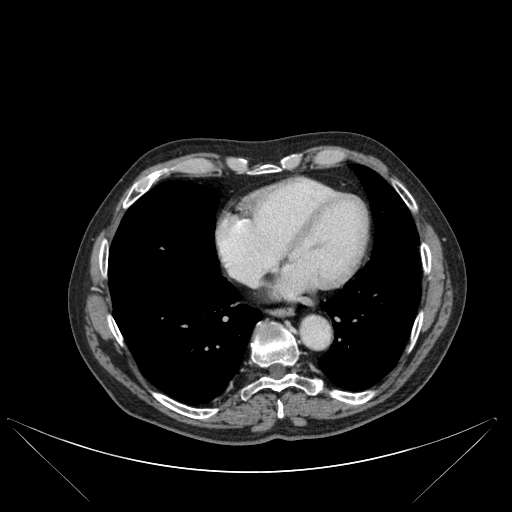
CT
<segmentation>
  <lung>[x1=108, y1=181, x2=262, y2=404], [x1=319, y1=164, x2=420, y2=390]</lung>
  <bone>[x1=123, y1=172, x2=159, y2=207], [x1=411, y1=313, x2=422, y2=345], [x1=330, y1=390, x2=373, y2=404], [x1=242, y1=373, x2=322, y2=399], [x1=108, y1=316, x2=122, y2=344], [x1=255, y1=166, x2=279, y2=173], [x1=153, y1=393, x2=217, y2=418], [x1=99, y1=241, x2=107, y2=274], [x1=251, y1=322, x2=298, y2=366], [x1=421, y1=243, x2=431, y2=272], [x1=278, y1=401, x2=283, y2=417], [x1=400, y1=188, x2=416, y2=209]</bone>
</segmentation>